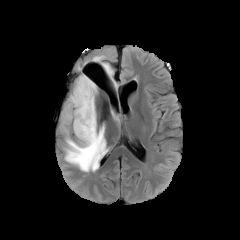
FLAIR magnetic resonance.
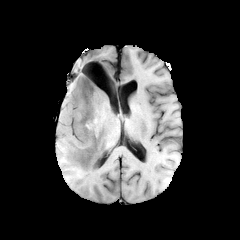
T1-weighted magnetic resonance of the same slice.
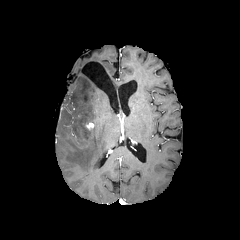
Post-contrast T1-weighted MR image.
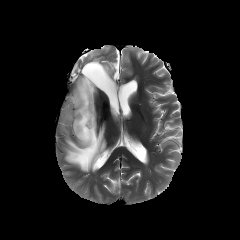
T2-weighted MR image of the same slice.
Head
Edema: bounding box [61,74,108,171], [94,56,117,86].